Field of view 240x240 mm. Head. Slice 84 of 155. 240x240 px.
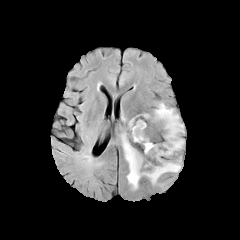
FLAIR MRI.
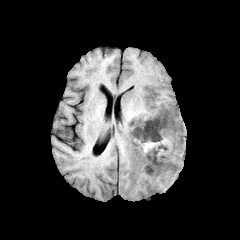
Same slice, T1-weighted MRI.
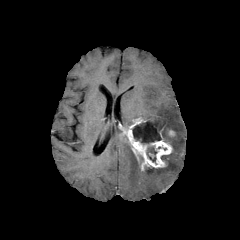
Same slice, post-contrast T1-weighted magnetic resonance.
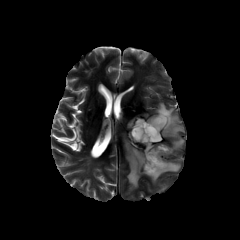
T2-weighted MR image of the same slice.
<segmentation>
  <enhancing_tumor>[127,117,172,170]</enhancing_tumor>
  <non-enhancing_tumor_core>[144,165,160,171], [132,120,175,164]</non-enhancing_tumor_core>
  <edema>[121,133,140,189], [151,102,184,155], [143,157,181,183]</edema>
</segmentation>